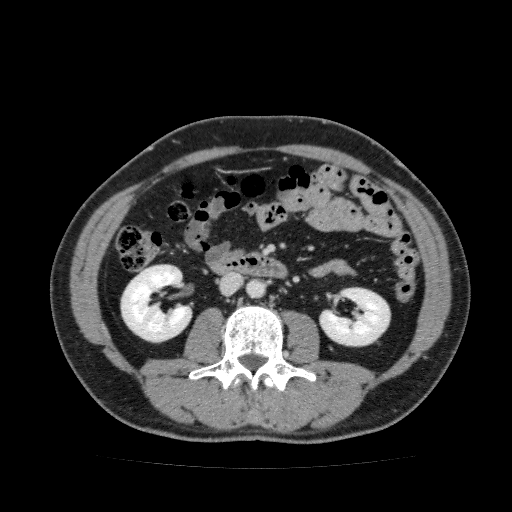 Abdomen | CT image | 512x512
kidney:
  - <box>121,265,191,341</box>
  - <box>320,288,389,345</box>